Computed tomography, 512x512 px, Field of view 386x386 mm, Slice index 80 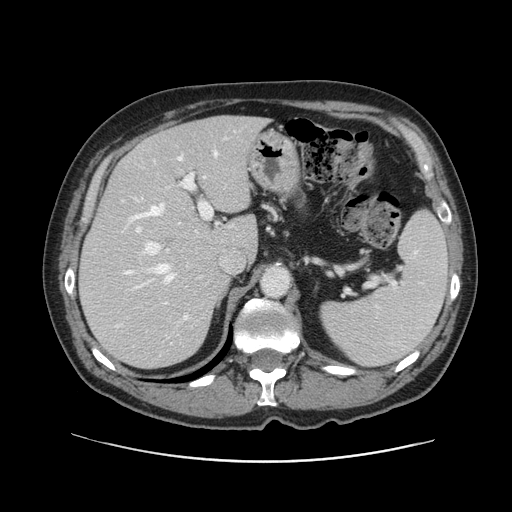 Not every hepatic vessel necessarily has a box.
10 hepatic vessel regions are bounded by box(136, 227, 140, 231); box(129, 203, 163, 221); box(178, 155, 182, 159); box(145, 242, 160, 254); box(166, 249, 168, 250); box(164, 274, 172, 281); box(126, 270, 132, 273); box(154, 264, 168, 272); box(183, 314, 188, 319); box(214, 152, 216, 155).